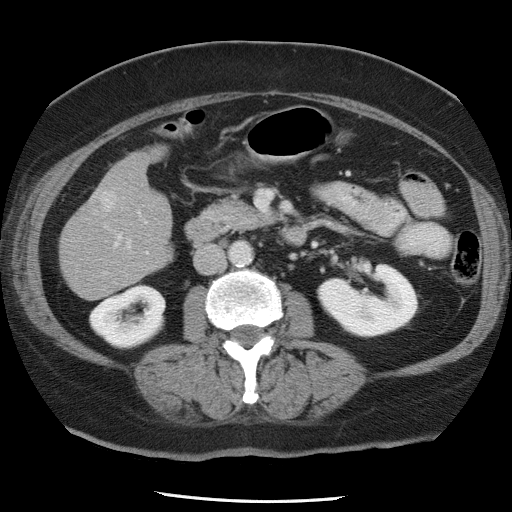 512x512 px. Liver. CT.

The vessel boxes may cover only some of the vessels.
The hepatic vessel is at 119:234:121:236.